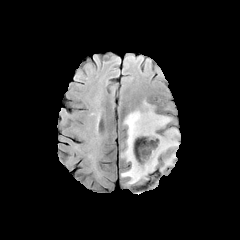
FLAIR magnetic resonance.
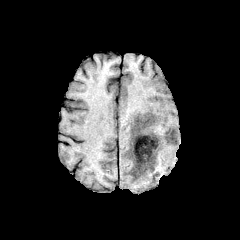
Same slice, T1-weighted MR.
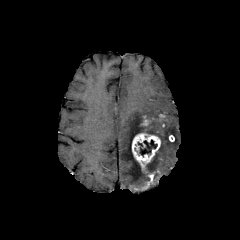
Post-contrast T1-weighted MR image.
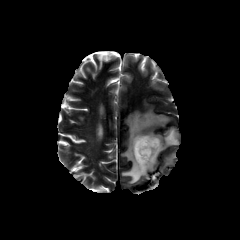
T2-weighted MRI.
240x240; Brain
* enhancing tumor: (x1=132, y1=133, x2=160, y2=169)
* non-enhancing tumor core: (x1=140, y1=123, x2=152, y2=134), (x1=160, y1=133, x2=175, y2=143), (x1=137, y1=139, x2=157, y2=157)
* edema: (x1=165, y1=152, x2=176, y2=165), (x1=121, y1=111, x2=179, y2=185)